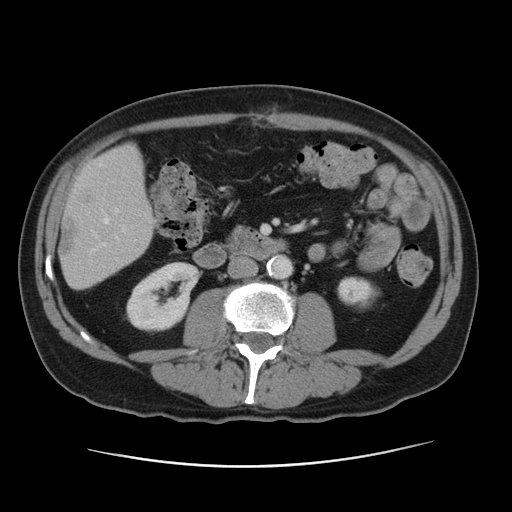
Abdomen. CT image. 512x512 px.

<segmentation>
  <hepatic_lesion>{"x1": 79, "y1": 193, "x2": 91, "y2": 203}, {"x1": 60, "y1": 222, "x2": 76, "y2": 253}</hepatic_lesion>
  <liver>{"x1": 61, "y1": 148, "x2": 150, "y2": 287}</liver>
  <kidney>{"x1": 337, "y1": 277, "x2": 378, "y2": 307}, {"x1": 127, "y1": 263, "x2": 195, "y2": 329}</kidney>
</segmentation>